FLAIR MR image.
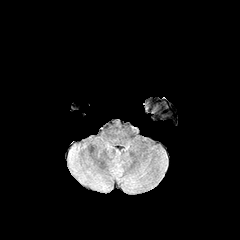
T1-weighted MR image.
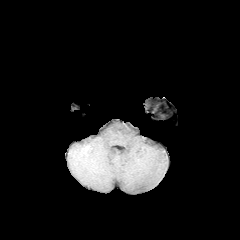
Post-contrast T1-weighted MR.
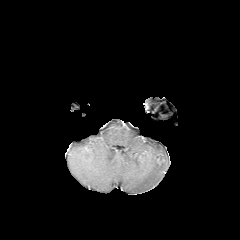
T2-weighted MR.
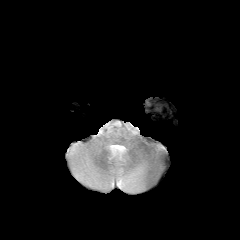
Head.
Edema: bounding box (122, 171, 140, 189).